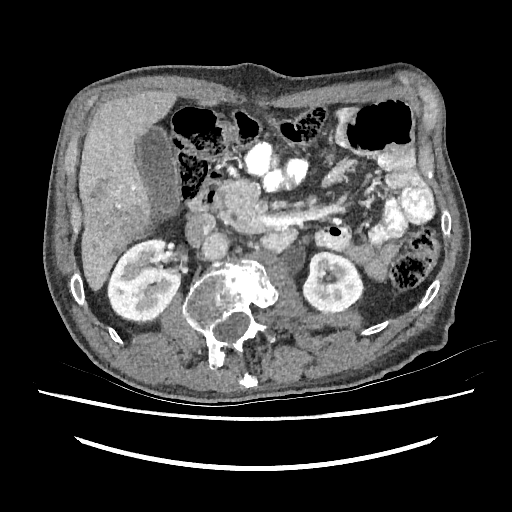

CT image. Liver. Annotated regions:
* kidney: rect(304, 252, 362, 312); rect(108, 240, 179, 320)
* liver: rect(79, 90, 175, 290); rect(200, 101, 214, 106)
* liver lesion: rect(91, 178, 105, 199); rect(92, 242, 99, 250); rect(112, 244, 121, 254); rect(89, 204, 146, 242)